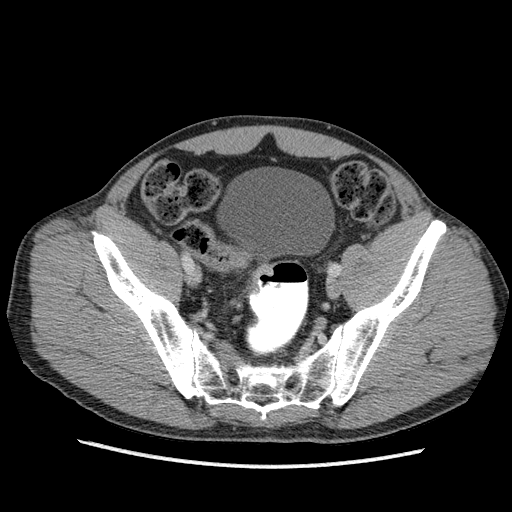

Pelvis; CT scan slice
Urinary bladder at 217,167,334,259.